Abdomen; CT scan slice

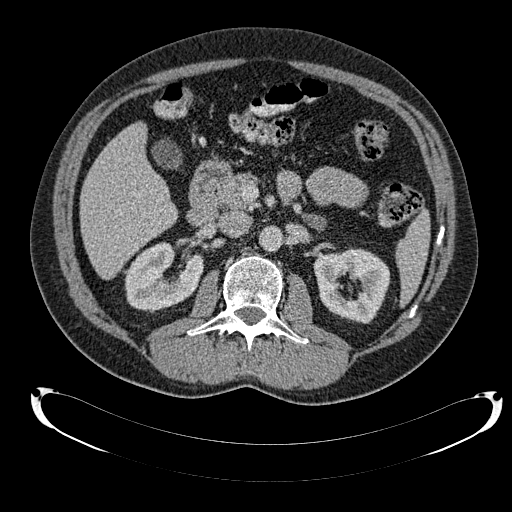 Annotated regions:
• liver: [80,122,176,277]
• kidney: [314,249,389,322], [125,243,202,310]